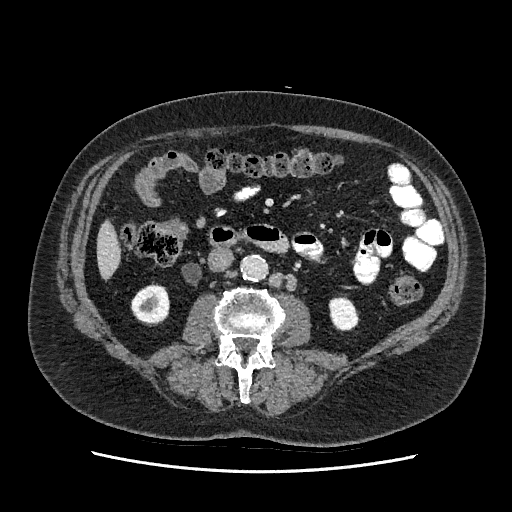
CT scan slice

Liver — (left=97, top=221, right=118, bottom=279).
Kidney — (left=132, top=286, right=168, bottom=322), (left=330, top=298, right=357, bottom=329).